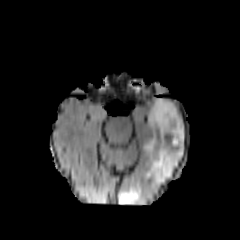
FLAIR MR image.
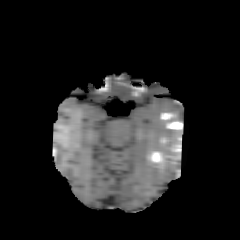
Same slice, T1-weighted MR.
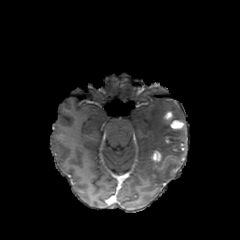
Post-contrast T1-weighted MR image.
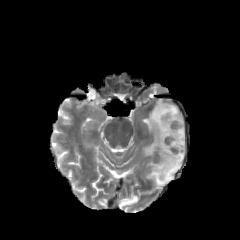
T2-weighted MRI.
Brain.
Edema — (x1=120, y1=195, x2=138, y2=204), (x1=142, y1=97, x2=186, y2=185).
Enhancing tumor — (x1=170, y1=120, x2=184, y2=130), (x1=164, y1=112, x2=172, y2=119), (x1=152, y1=150, x2=161, y2=161).
Non-enhancing tumor core — (x1=167, y1=135, x2=185, y2=147), (x1=166, y1=155, x2=179, y2=161).